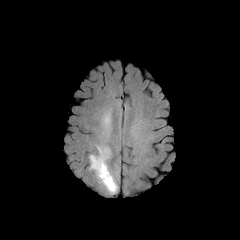
FLAIR magnetic resonance.
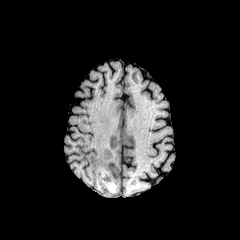
T1-weighted MR image of the same slice.
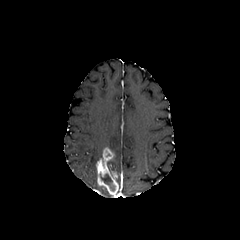
Same slice, post-contrast T1-weighted MR.
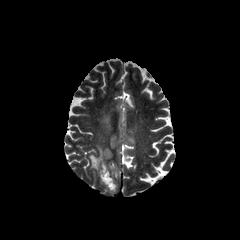
Same slice, T2-weighted MR.
Head
Non-enhancing tumor core: bounding box 100 173 113 185.
Edema: bounding box 94 144 105 162, 100 109 111 138.
Enhancing tumor: bounding box 92 147 118 195.